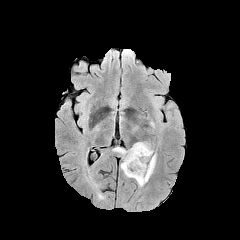
FLAIR magnetic resonance.
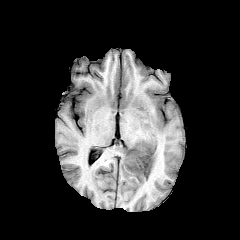
T1-weighted MR.
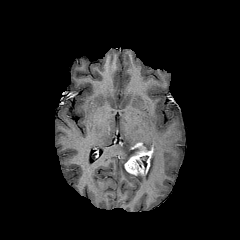
Post-contrast T1-weighted MRI.
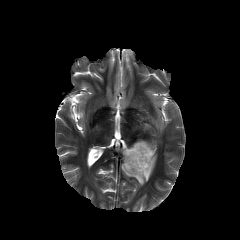
Same slice, T2-weighted MR.
Head
Segmented structures:
- non-enhancing tumor core: 131 147 151 156, 137 155 148 176
- enhancing tumor: 125 147 153 175
- edema: 112 147 156 186, 132 141 152 147